Slice index 117. Brain.
FLAIR MR.
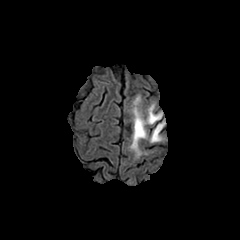
T1-weighted magnetic resonance.
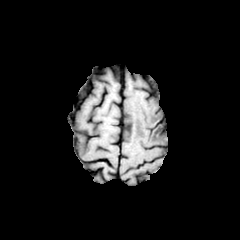
Post-contrast T1-weighted MR.
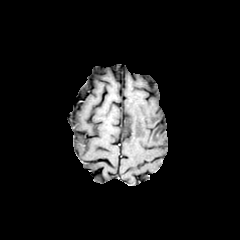
T2-weighted MR image.
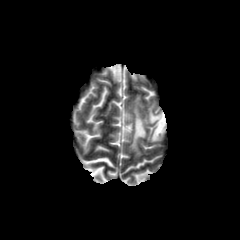
The edema lies within l=130, t=96, r=165, b=155.